CT image, Abdomen
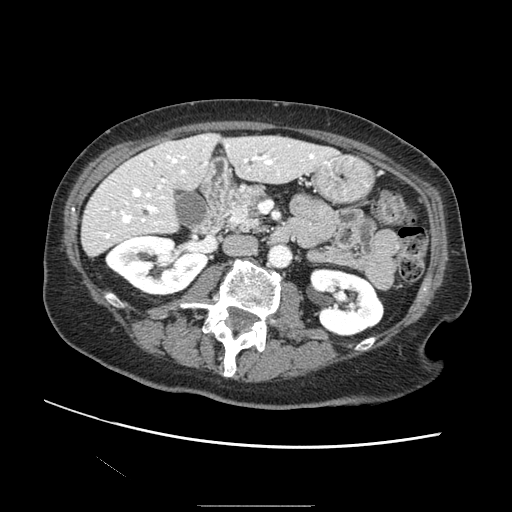 The pancreatic tumor lies within 230:193:251:224. The pancreas is at 225:186:267:233.